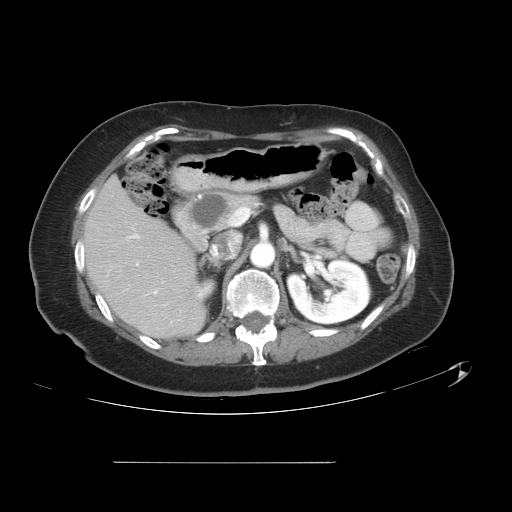 Abdomen, Image size 512x512, CT
Pancreatic tumor = 193:195:225:227.
Pancreas = 272:202:320:246, 174:190:260:235.